Head
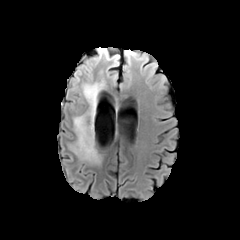
FLAIR MR image.
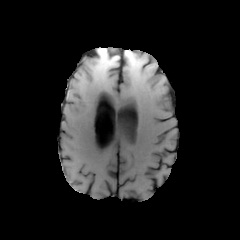
T1-weighted MRI of the same slice.
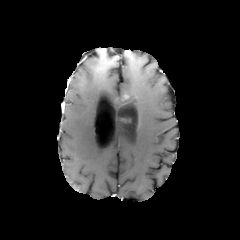
Post-contrast T1-weighted magnetic resonance.
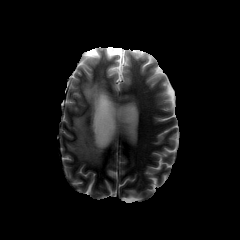
T2-weighted MR image of the same slice.
The non-enhancing tumor core is bounded by 92 50 117 72. 3 edema regions are bounded by 70 56 107 163, 106 66 117 79, 125 51 138 77. The enhancing tumor is bounded by 98 50 107 59.